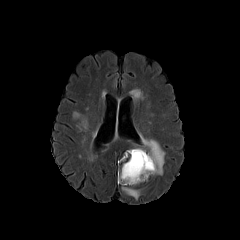
FLAIR MRI.
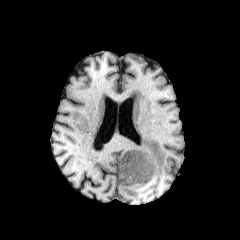
T1-weighted MR.
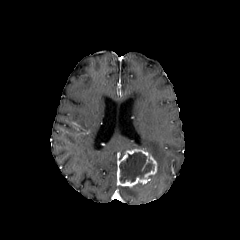
Post-contrast T1-weighted MR of the same slice.
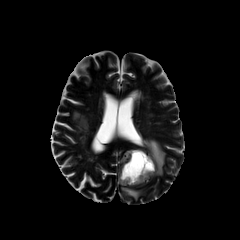
T2-weighted MR.
240x240 px. Brain.
Non-enhancing tumor core: bounding box [119, 152, 152, 182].
Enhancing tumor: bounding box [117, 147, 157, 187].
Edema: bounding box [139, 138, 164, 175], [121, 187, 139, 200].